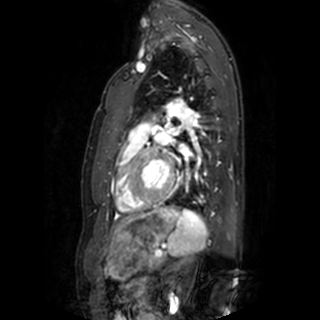

Cardiac | MRI slice

<segmentation>
  <left_atrium>(179, 144, 190, 155), (157, 134, 164, 142), (167, 127, 178, 134)</left_atrium>
</segmentation>